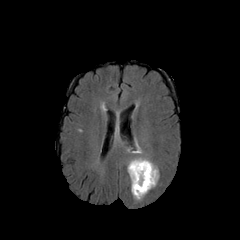
FLAIR MR image.
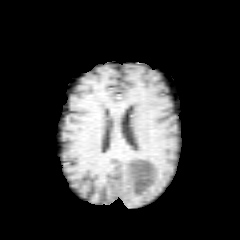
Same slice, T1-weighted MR image.
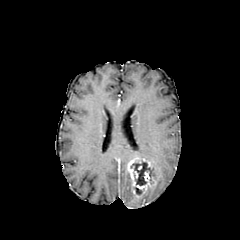
Post-contrast T1-weighted MR image of the same slice.
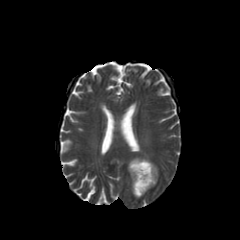
T2-weighted MRI.
Head
<segmentation>
  <edema>[127,157,159,199], [132,137,142,153]</edema>
  <non-enhancing_tumor_core>[133,162,151,185]</non-enhancing_tumor_core>
  <enhancing_tumor>[127,160,152,190]</enhancing_tumor>
</segmentation>